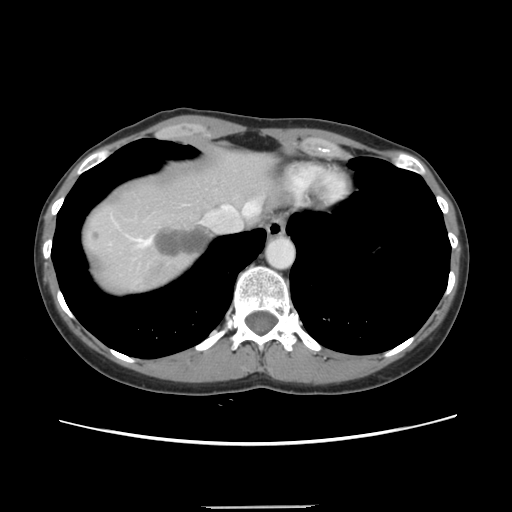

CT image. Liver.

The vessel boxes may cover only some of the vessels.
The hepatic vessel is bounded by 134, 238, 149, 245. The liver tumor lies within 153, 229, 210, 255.